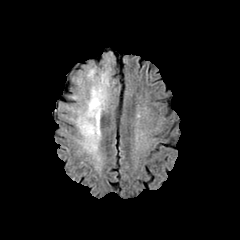
FLAIR MR.
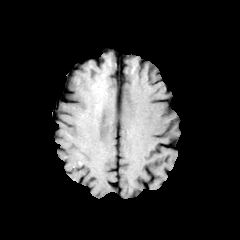
Same slice, T1-weighted MRI.
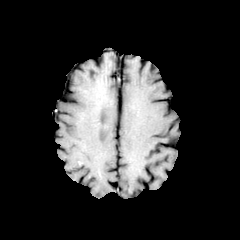
Post-contrast T1-weighted MRI.
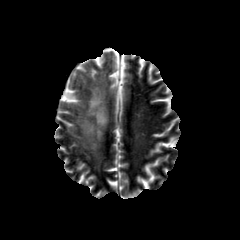
T2-weighted MR.
Brain | Image size 240x240
Edema at (76,87,106,154).
Non-enhancing tumor core at (88,87,104,118).